FLAIR MR image.
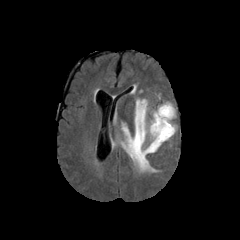
T1-weighted magnetic resonance.
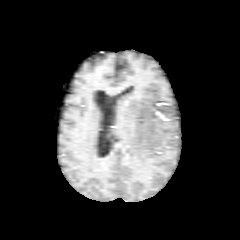
Post-contrast T1-weighted MRI.
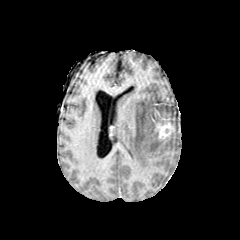
T2-weighted magnetic resonance.
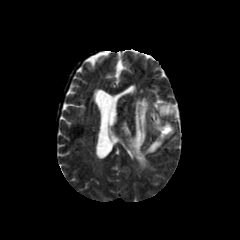
<segmentation>
  <enhancing_tumor>(x1=154, y1=121, x2=174, y2=139)</enhancing_tumor>
  <edema>(x1=121, y1=99, x2=175, y2=171)</edema>
</segmentation>